Image size 512x512, CT image, Field of view 432x432 mm

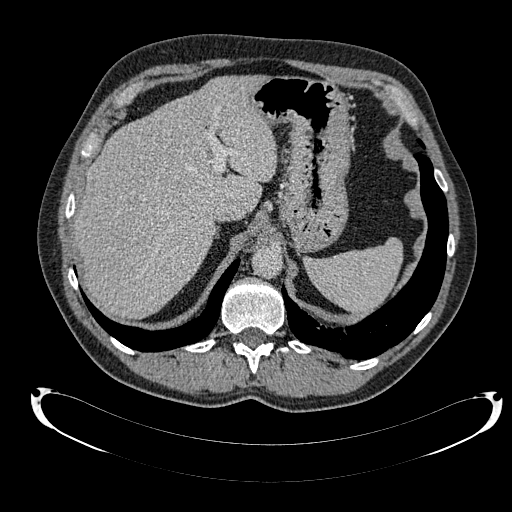 Liver: bounding box {"x1": 74, "y1": 76, "x2": 277, "y2": 317}.